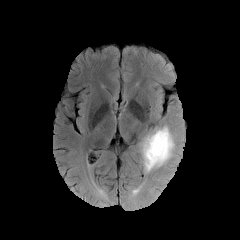
FLAIR MRI.
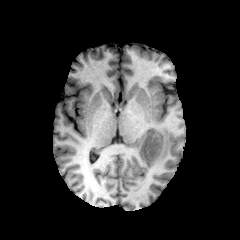
T1-weighted MR of the same slice.
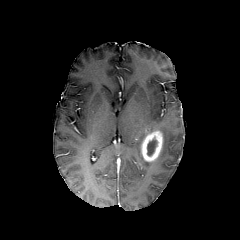
Post-contrast T1-weighted MRI.
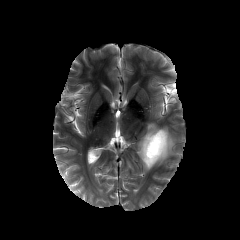
T2-weighted MRI.
Brain
The edema is located at 139 125 174 174. The non-enhancing tumor core appears at 147 138 157 156. The enhancing tumor is bounded by 141 131 162 161.